Image width 378 mm. Lower abdomen. CT scan slice.

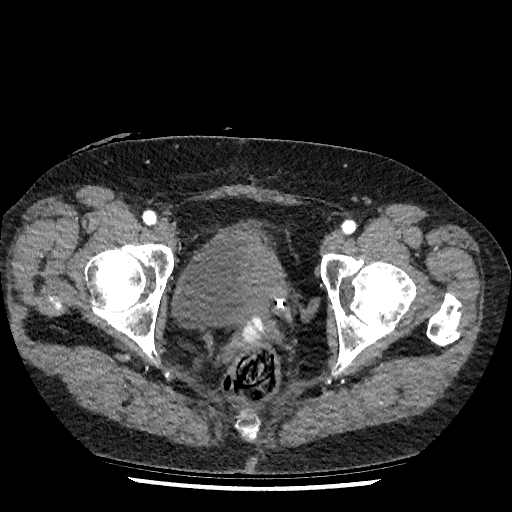 Urinary bladder — bbox(171, 221, 291, 330).